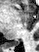

MR image | Image size 39x52 | Hippocampus
The posterior hippocampus is bounded by [9,41,19,46].